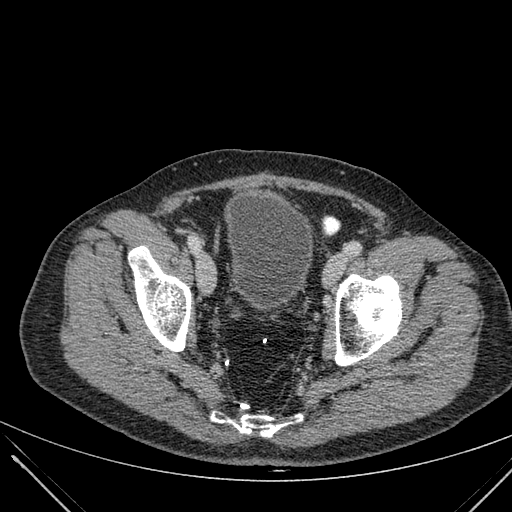

CT scan slice; Image size 512x512; Pelvis
Annotated regions:
• urinary bladder: 227,196,313,307